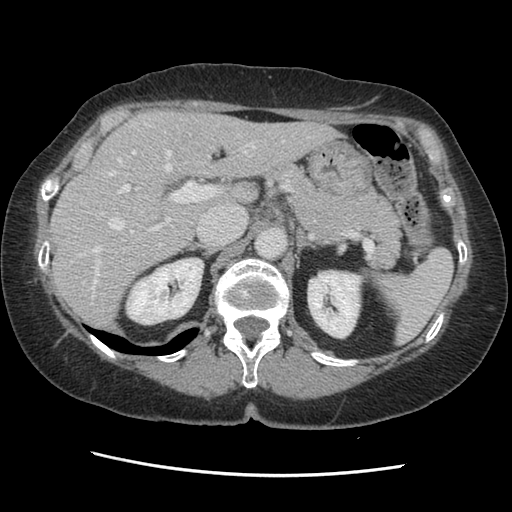 Abdomen. CT slice.
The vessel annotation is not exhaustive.
partial: true
hepatic_vessel:
  # 15 of 19 shown
  - 149:225:160:230
  - 92:259:100:295
  - 118:158:121:163
  - 166:164:171:170
  - 166:150:170:155
  - 241:146:247:153
  - 108:171:115:175
  - 165:217:169:221
  - 159:243:161:245
  - 118:184:129:192
  - 172:182:218:202
  - 247:140:256:147
  - 93:246:100:256
  - 132:150:135:153
  - 109:218:123:228